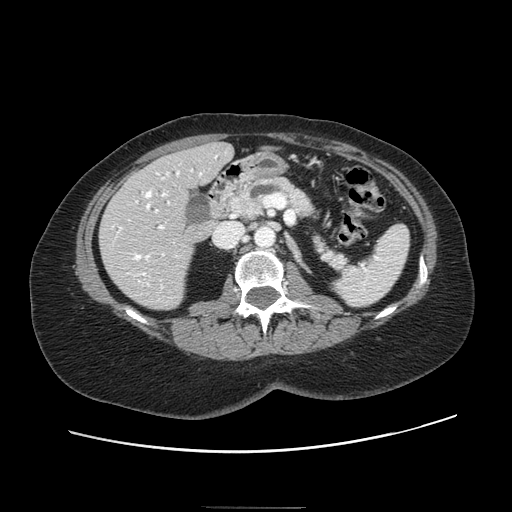

CT image

Pancreatic tumor: l=235, t=197, r=261, b=216.
Pancreas: l=313, t=234, r=353, b=272; l=226, t=178, r=314, b=220.